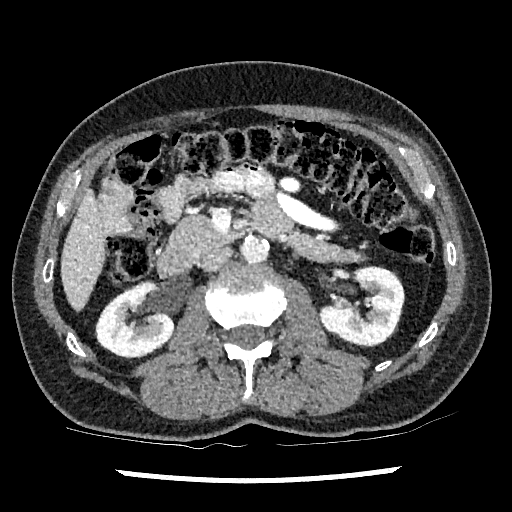
512x512 px. CT. Liver.
Annotated regions:
• kidney: 321, 267, 403, 344; 97, 284, 173, 356
• liver: 62, 190, 105, 309